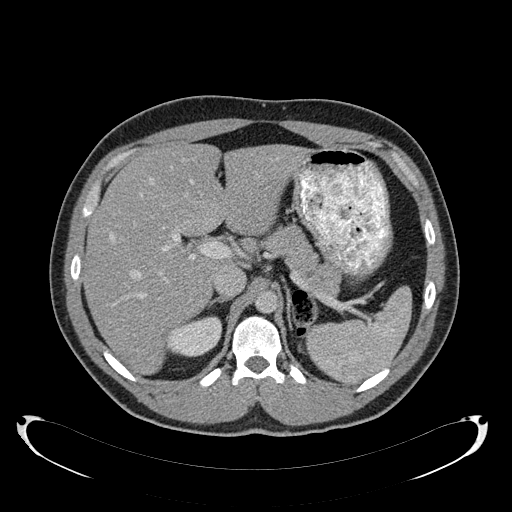

CT scan slice, Abdomen

{"kidney": ["[166,317,221,355]"], "liver": ["[242,239,255,252]", "[83,145,309,373]"]}